Abdomen, CT image, Slice 44 of 61 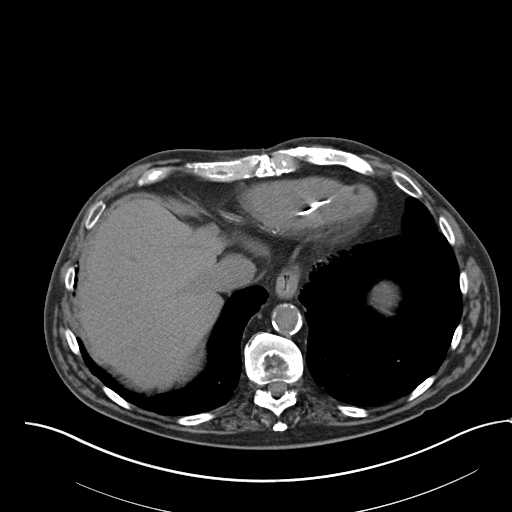 {"spleen": ["[372, 286, 399, 314]"]}